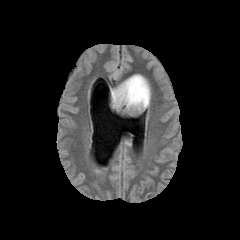
FLAIR magnetic resonance.
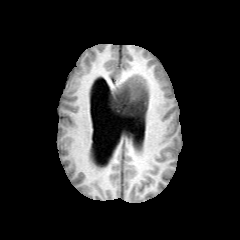
T1-weighted MR of the same slice.
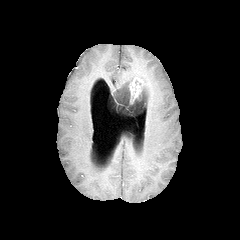
Post-contrast T1-weighted MRI.
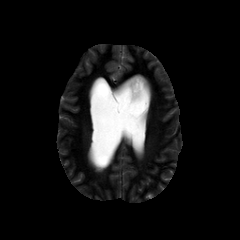
Same slice, T2-weighted magnetic resonance.
Image size 240x240. Brain.
The edema is at (110,73,153,109). The enhancing tumor appears at (127,76,147,104). The non-enhancing tumor core appears at (109,85,147,117).